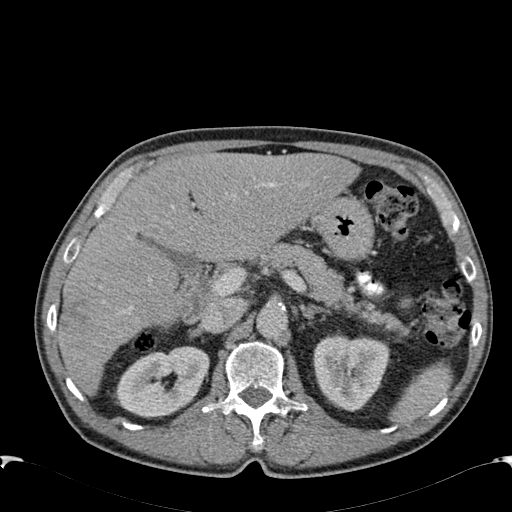 CT image; 512x512
focal_liver_lesion:
  - 61, 293, 90, 332
liver:
  - 59, 152, 359, 393
kidney:
  - 314, 336, 388, 410
  - 117, 347, 208, 416